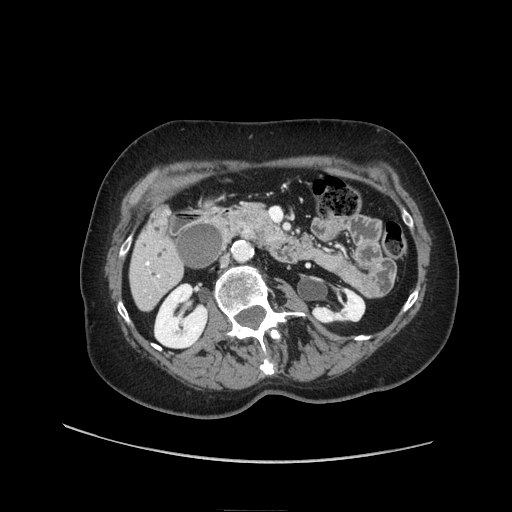
Image size 512x512; CT slice

<segmentation>
  <pancreas>(x1=230, y1=204, x2=271, y2=239)</pancreas>
  <pancreatic_tumor>(x1=253, y1=221, x2=282, y2=246)</pancreatic_tumor>
</segmentation>